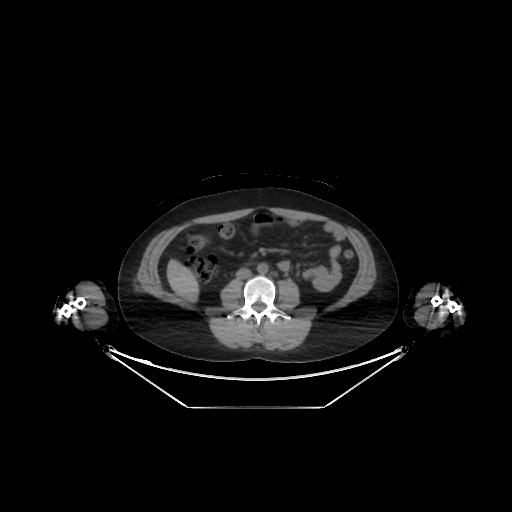

CT scan slice | 512x512

liver:
  - rect(167, 260, 198, 301)